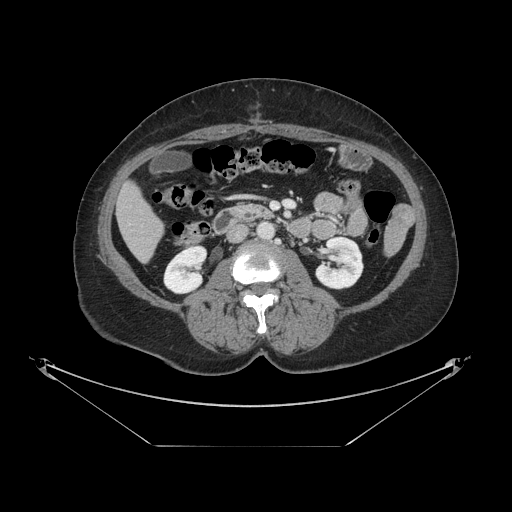

CT

The pancreas is located at x1=253 y1=206 x2=272 y2=217.